Field of view 240x240 mm, Head, 240x240 px
FLAIR magnetic resonance.
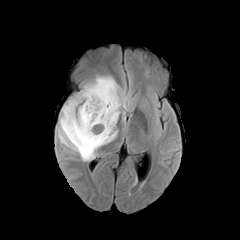
T1-weighted magnetic resonance.
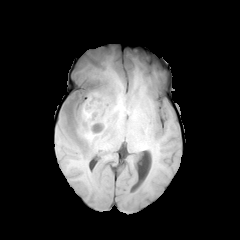
Post-contrast T1-weighted MR image.
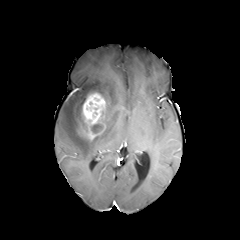
T2-weighted MR image.
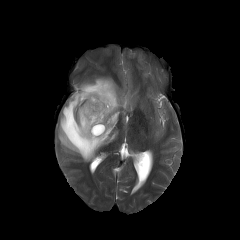
enhancing tumor: [87, 128, 96, 139], [83, 93, 105, 125] | non-enhancing tumor core: [84, 118, 104, 134] | edema: [55, 76, 133, 161]